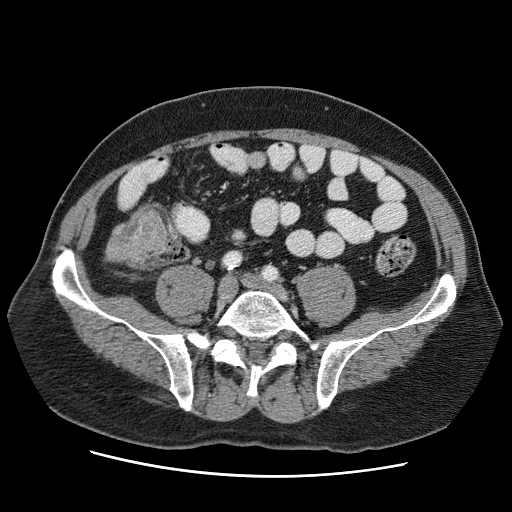

CT scan slice; Image size 512x512
Colon tumor: bounding box x1=107, y1=209, x2=165, y2=267.